Abdomen; 512x512 px; Computed tomography 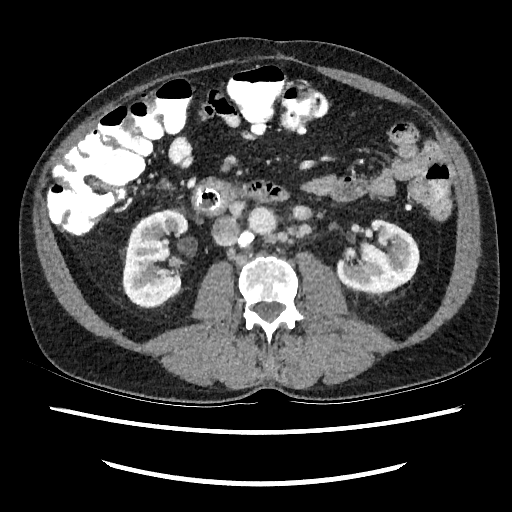 {"kidney": ["bbox=[124, 211, 186, 306]", "bbox=[338, 220, 418, 293]"]}